FLAIR MR.
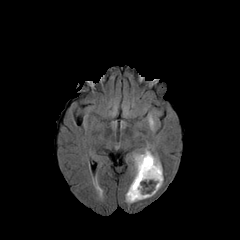
T1-weighted MRI.
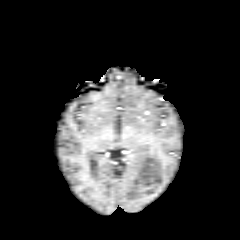
Post-contrast T1-weighted MR image.
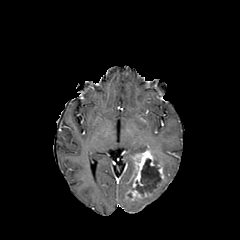
T2-weighted MR.
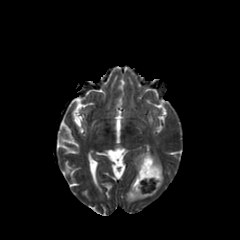
Brain.
- enhancing tumor: <box>125,150,155,200</box>, <box>157,165,163,178</box>
- non-enhancing tumor core: <box>135,159,161,193</box>
- edema: <box>132,153,141,176</box>, <box>126,178,163,203</box>, <box>142,144,162,167</box>